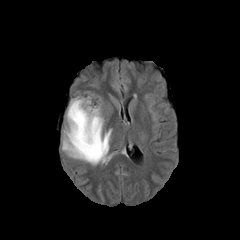
FLAIR magnetic resonance.
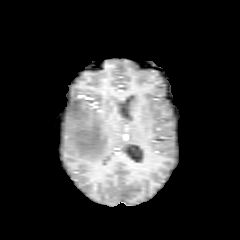
T1-weighted MR image.
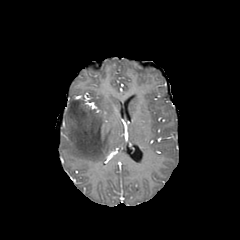
Same slice, post-contrast T1-weighted MRI.
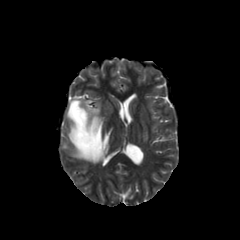
T2-weighted MR.
Edema at (left=62, top=98, right=111, bottom=164).